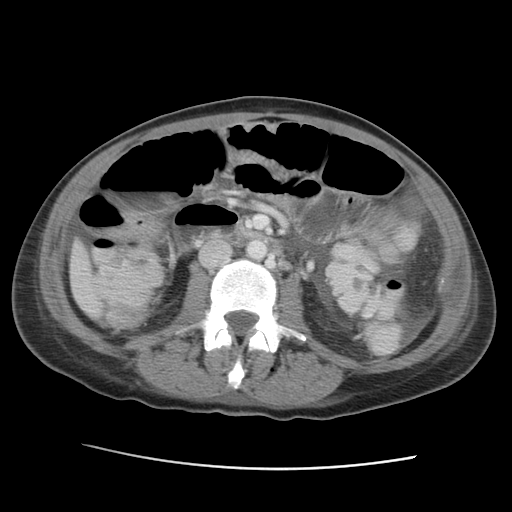 Abdomen; CT slice
Segmented structures:
• liver: [70, 241, 105, 315]